Image size 240x240; Slice index 96
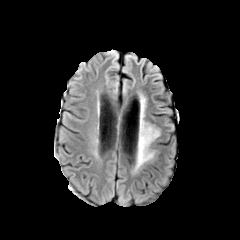
FLAIR MRI.
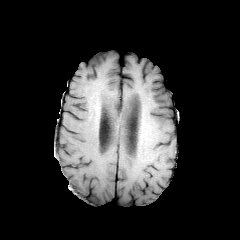
T1-weighted MR image of the same slice.
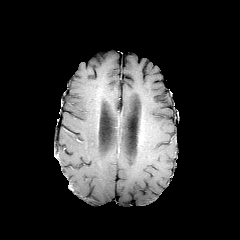
Post-contrast T1-weighted MR of the same slice.
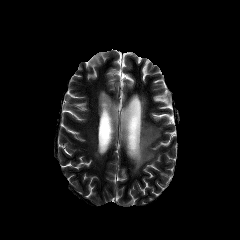
T2-weighted MRI.
<segmentation>
  <edema>[136,114,159,168]</edema>
</segmentation>